FLAIR magnetic resonance.
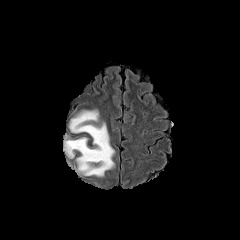
T1-weighted magnetic resonance.
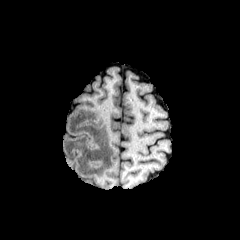
Post-contrast T1-weighted MR.
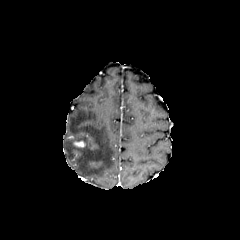
T2-weighted MRI.
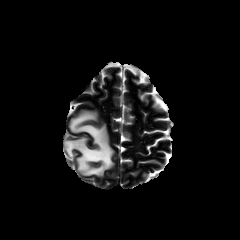
Brain
The edema is located at x1=64 y1=110 x2=115 y2=176. The enhancing tumor appears at x1=73 y1=139 x2=86 y2=148.